Slice index 84.
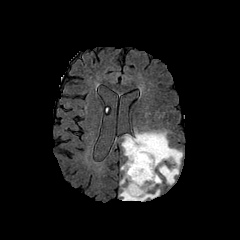
FLAIR MR.
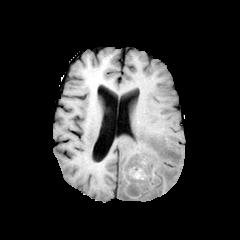
T1-weighted MR.
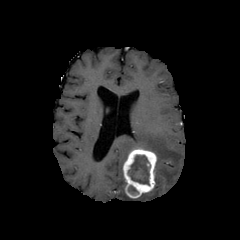
Post-contrast T1-weighted MR.
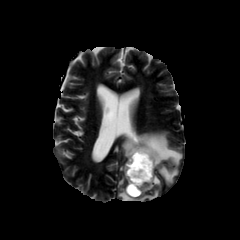
T2-weighted magnetic resonance of the same slice.
The enhancing tumor lies within box=[122, 147, 157, 198]. 2 non-enhancing tumor core regions are located at box=[131, 176, 147, 183]; box=[131, 155, 148, 175]. 2 edema regions are bounded by box=[121, 130, 182, 185]; box=[118, 173, 162, 201].